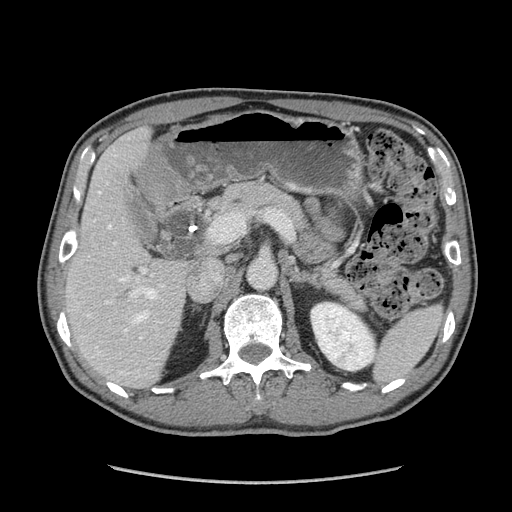

CT slice.

{
  "pancreatic_tumor": [
    "<bbox>166, 211, 207, 253</bbox>"
  ],
  "pancreas": [
    "<bbox>158, 181, 366, 314</bbox>"
  ]
}